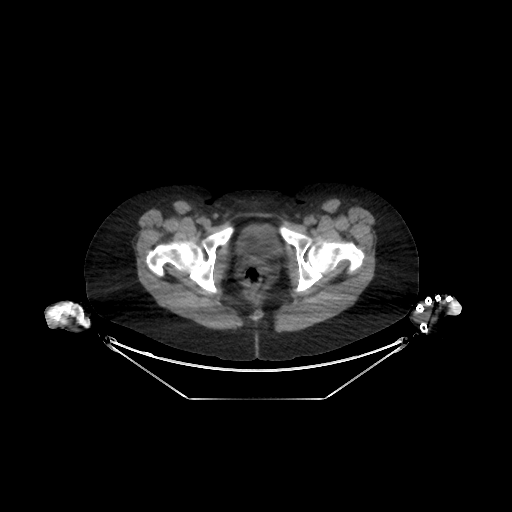

CT image. Urinary bladder at <box>237,224,283,268</box>.